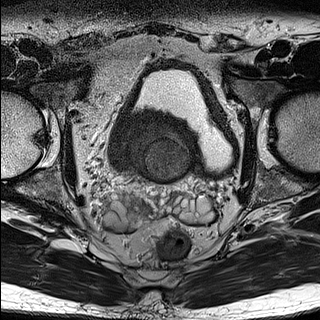
T2-weighted MR.
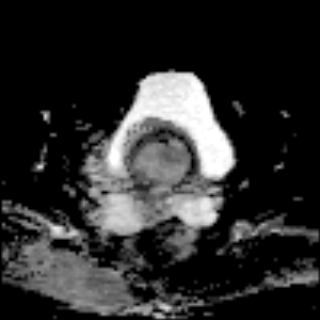
ADC MRI.
Prostate
Prostate transition zone: rect(132, 125, 189, 179).